Magnetic resonance, Hippocampus, Field of view 36 mm wide, 1.00 mm slice spacing
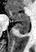
posterior hippocampus: l=16, t=24, r=29, b=34 | anterior hippocampus: l=9, t=9, r=29, b=23